Head.
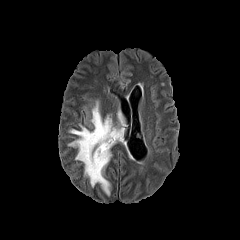
FLAIR magnetic resonance.
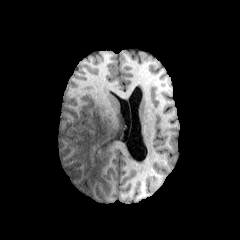
T1-weighted MR image.
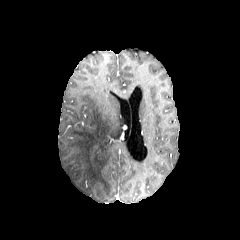
Post-contrast T1-weighted MRI.
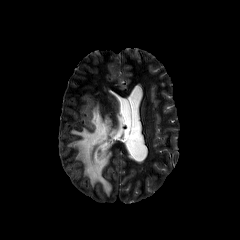
T2-weighted MR.
Edema = bbox=[68, 100, 124, 195].